FLAIR MR.
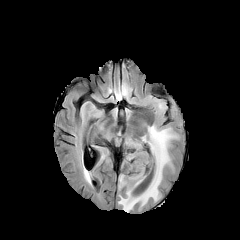
T1-weighted MRI.
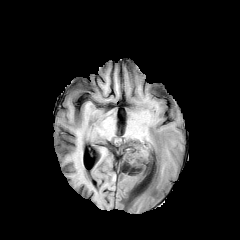
Post-contrast T1-weighted MR.
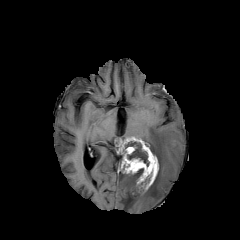
T2-weighted MR image.
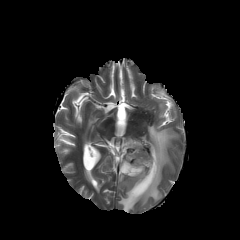
Brain
Non-enhancing tumor core = l=138, t=175, r=150, b=189; l=128, t=168, r=143, b=181; l=119, t=137, r=155, b=166.
Edema = l=118, t=124, r=176, b=212; l=136, t=144, r=147, b=157; l=84, t=171, r=91, b=181.
Enhancing tumor = l=122, t=152, r=158, b=189.